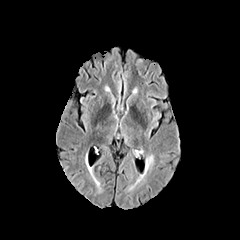
FLAIR magnetic resonance.
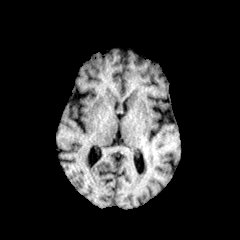
Same slice, T1-weighted MR.
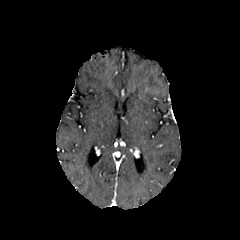
Post-contrast T1-weighted MR of the same slice.
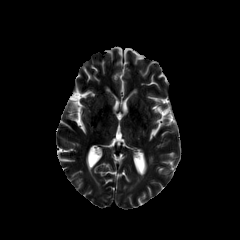
Same slice, T2-weighted MRI.
240x240 px | Head
edema: 148,155,153,165